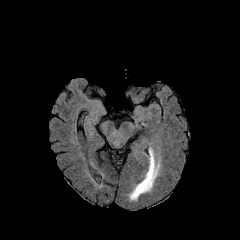
FLAIR MR image.
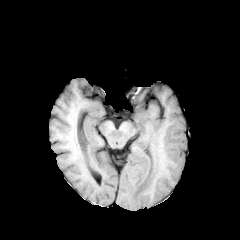
T1-weighted magnetic resonance.
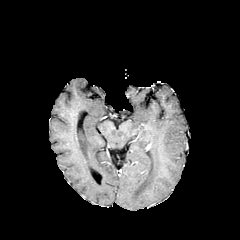
Post-contrast T1-weighted magnetic resonance of the same slice.
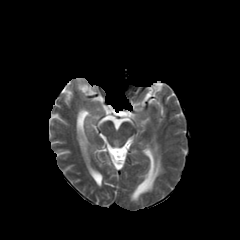
T2-weighted MRI.
Head.
edema: box(130, 148, 159, 201)